CT image.

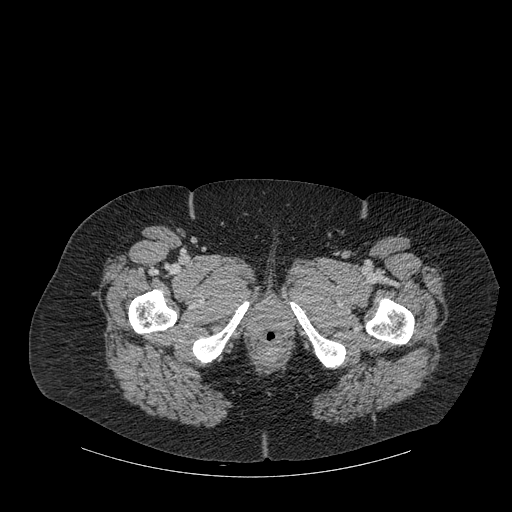

Bone: bounding box bbox(193, 302, 248, 362); bbox(290, 302, 345, 367); bbox(128, 289, 176, 333); bbox(366, 299, 414, 344).